FLAIR magnetic resonance.
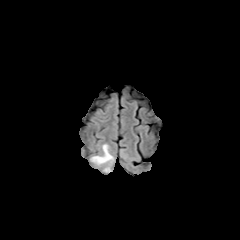
T1-weighted MR.
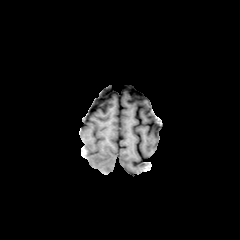
Post-contrast T1-weighted MR image.
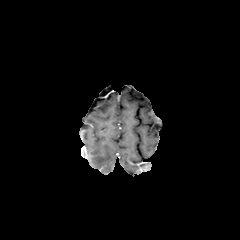
T2-weighted MR.
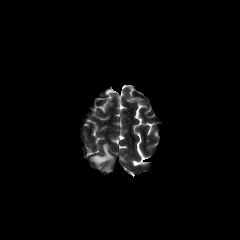
Brain | 240x240 px
{"edema": ["l=90, t=144, r=114, b=171"]}